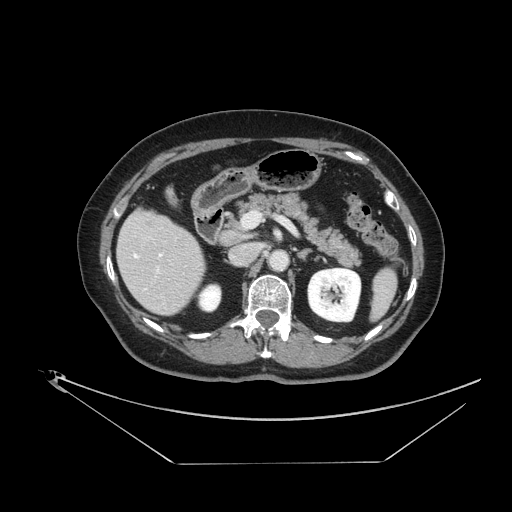 CT scan slice
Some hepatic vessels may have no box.
hepatic_vessel:
  - region(134, 254, 136, 256)
  - region(243, 215, 256, 226)